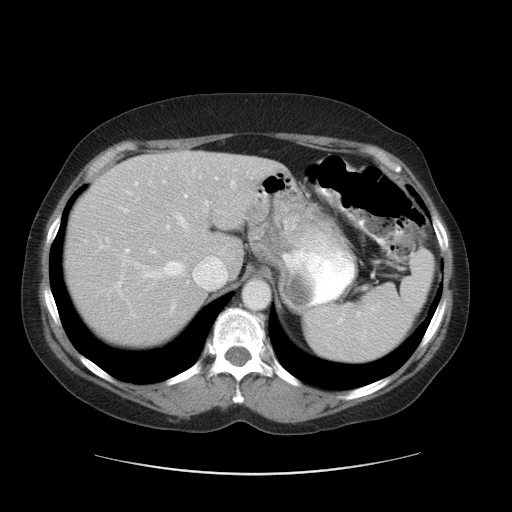

Image size 512x512; CT scan slice

The colon tumor appears at rect(315, 186, 340, 206).